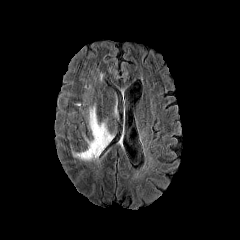
FLAIR MR.
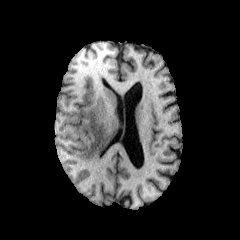
T1-weighted MR image.
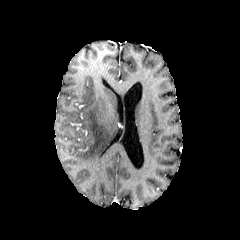
Same slice, post-contrast T1-weighted magnetic resonance.
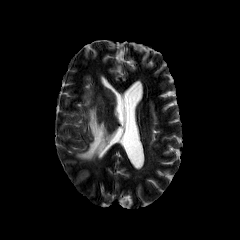
T2-weighted MR.
Brain
edema: 77, 104, 114, 160